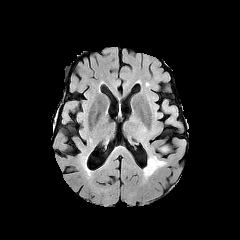
FLAIR MR.
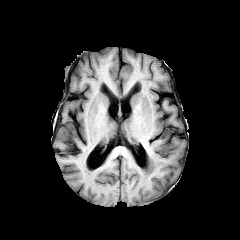
Same slice, T1-weighted MRI.
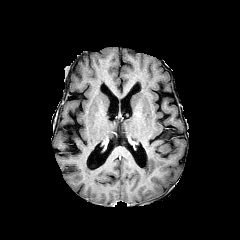
Post-contrast T1-weighted MR image of the same slice.
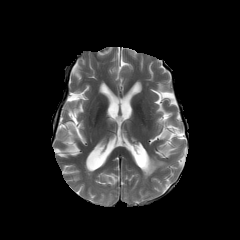
T2-weighted MR image.
240x240
The edema appears at region(143, 155, 166, 178).